FLAIR MRI.
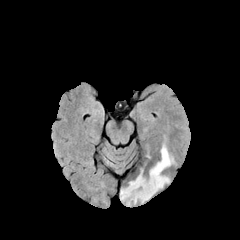
T1-weighted MR image.
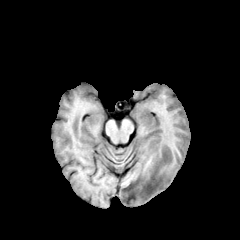
Post-contrast T1-weighted MR.
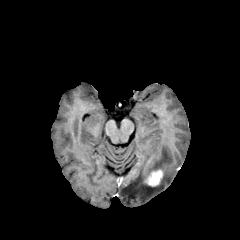
T2-weighted MR image.
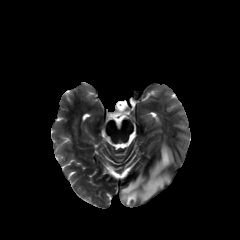
2 edema regions appear at 149,144,173,174; 120,172,170,203. The enhancing tumor is at 144,169,163,186.